FLAIR magnetic resonance.
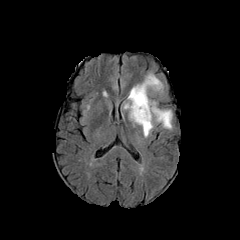
T1-weighted MR image.
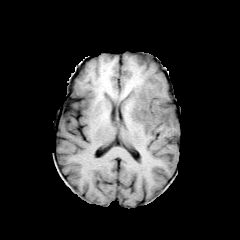
Post-contrast T1-weighted magnetic resonance.
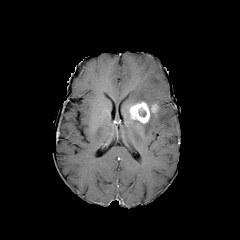
T2-weighted magnetic resonance.
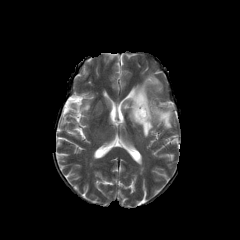
240x240
The non-enhancing tumor core lies within [138,107,146,116]. 2 enhancing tumor regions are bounded by [129,102,150,123], [150,103,158,115]. 3 edema regions are located at [132,115,153,137], [127,74,162,104], [155,107,172,128].